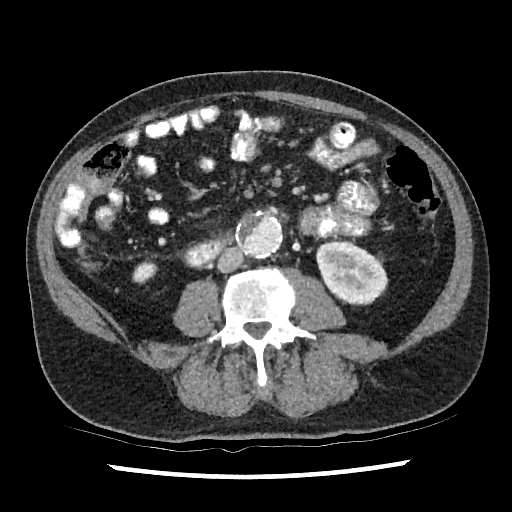

CT slice. 2 kidney regions are bounded by 319:242:387:303, 134:263:153:281.